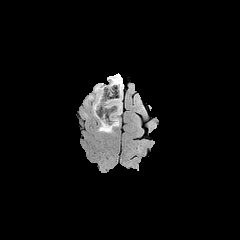
FLAIR MRI.
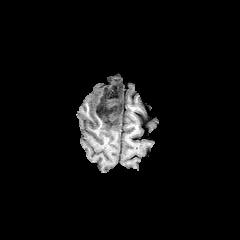
T1-weighted MR image of the same slice.
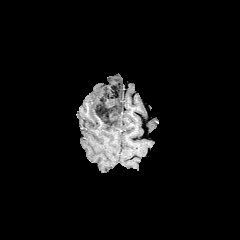
Same slice, post-contrast T1-weighted magnetic resonance.
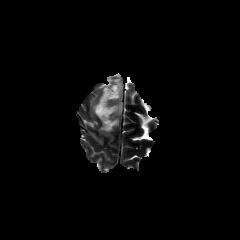
T2-weighted MR image.
Image size 240x240
2 non-enhancing tumor core regions are bounded by box=[100, 114, 117, 130]; box=[96, 96, 109, 117]. 2 edema regions are bounded by box=[86, 85, 104, 115]; box=[100, 76, 123, 132].